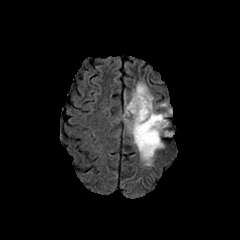
FLAIR magnetic resonance.
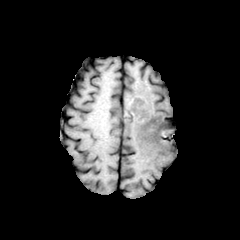
Same slice, T1-weighted MR image.
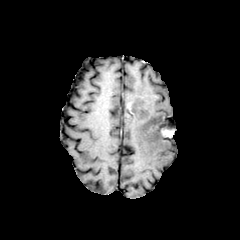
Post-contrast T1-weighted MR image.
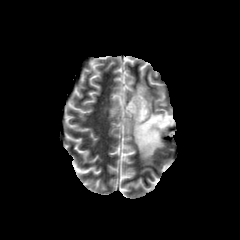
T2-weighted MR of the same slice.
Image size 240x240
Non-enhancing tumor core: bounding box box(142, 116, 169, 143).
Edema: bounding box box(123, 82, 171, 165).